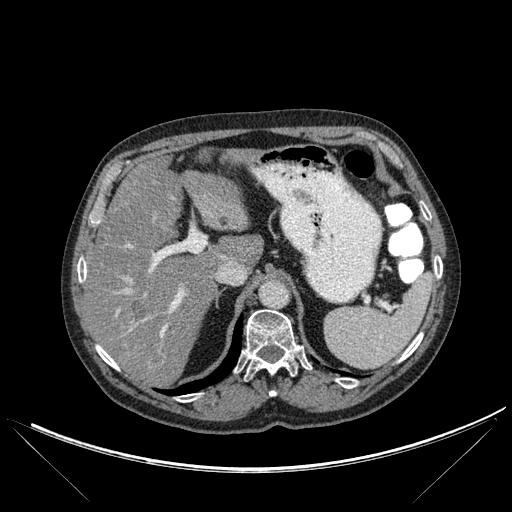
Computed tomography
The lung is bounded by x1=160, y1=316, x2=242, y2=395. 8 bone regions are bounded by x1=234, y1=310, x2=311, y2=374; x1=434, y1=256, x2=442, y2=277; x1=336, y1=378, x2=357, y2=388; x1=96, y1=345, x2=119, y2=369; x1=77, y1=258, x2=86, y2=281; x1=176, y1=393, x2=199, y2=402; x1=420, y1=202, x2=431, y2=219; x1=399, y1=333, x2=422, y2=361. 2 liver regions are located at x1=86, y1=157, x2=263, y2=387; x1=225, y1=149, x2=258, y2=164. The hepatic lesion is at x1=133, y1=301, x2=144, y2=320.